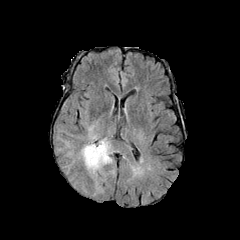
FLAIR MR.
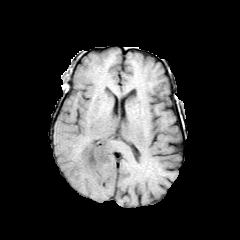
T1-weighted MR image.
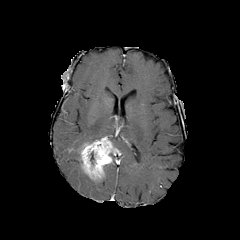
Post-contrast T1-weighted MR image.
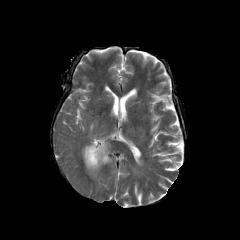
T2-weighted MR of the same slice.
240x240 | Brain
Annotated regions:
* enhancing tumor: (80,137,112,181)
* edema: (70,150,81,163), (82,120,102,142), (103,157,115,170), (93,182,104,195), (105,169,115,176), (107,138,115,156)